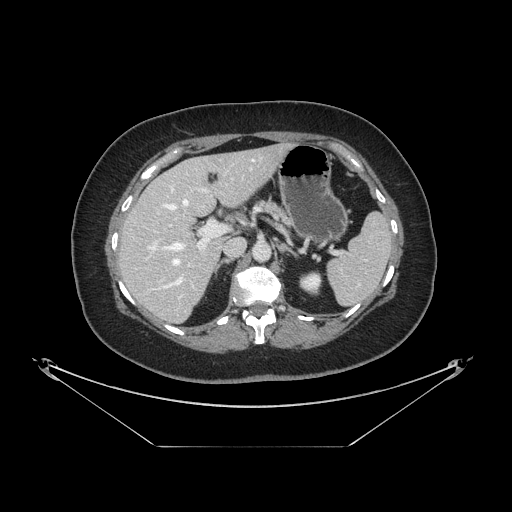 Abdomen. CT image.
pancreas:
  - {"x1": 258, "y1": 201, "x2": 288, "y2": 223}